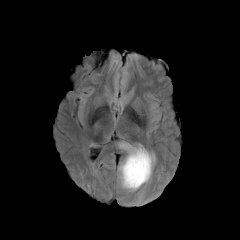
FLAIR magnetic resonance.
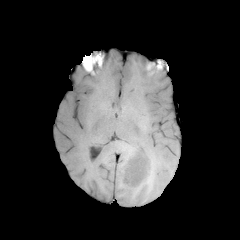
T1-weighted magnetic resonance.
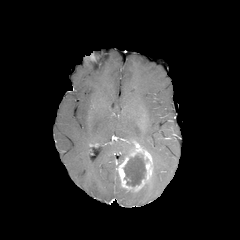
Same slice, post-contrast T1-weighted MR image.
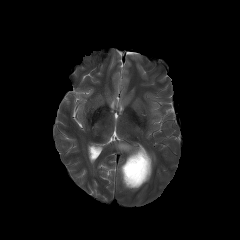
Same slice, T2-weighted MR image.
240x240 px
Annotated regions:
• non-enhancing tumor core: <bbox>124, 154, 146, 186</bbox>
• enhancing tumor: <bbox>118, 148, 152, 190</bbox>
• edema: <bbox>125, 144, 137, 154</bbox>